320x320 px | Slice 69/120 | MRI | Heart 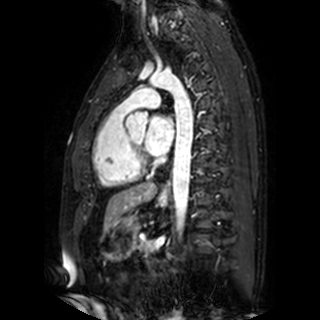 The left atrium is bounded by 145,116,173,154.